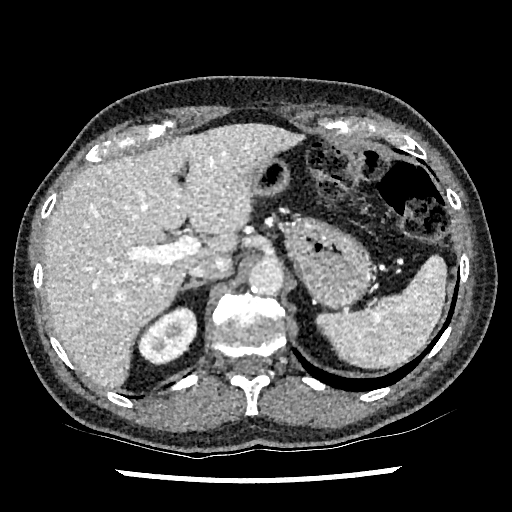 Computed tomography.

Kidney = bbox=[140, 309, 195, 362].
Liver = bbox=[44, 124, 304, 388].